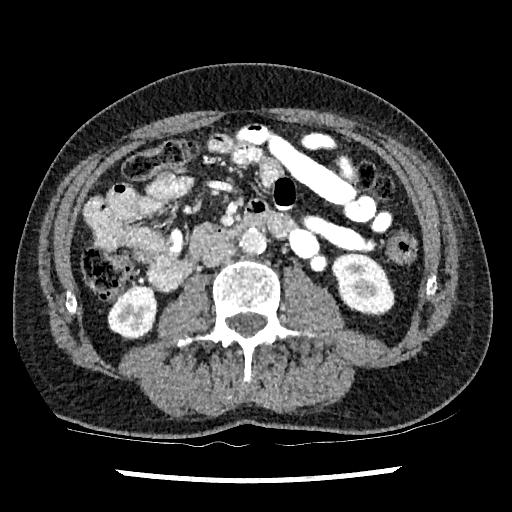 CT slice | Abdomen
2 kidney regions are located at 109 287 155 336, 333 254 392 312.